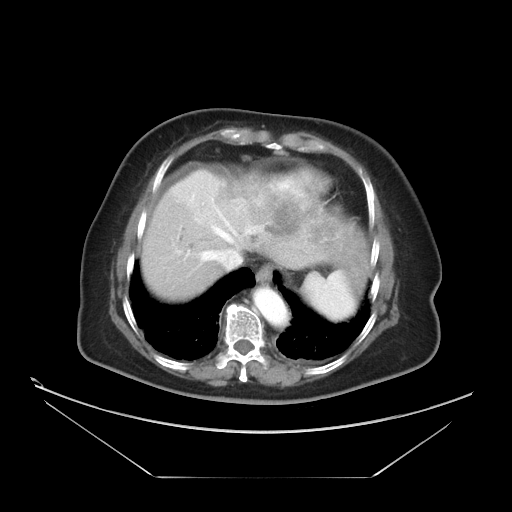 Liver, CT image
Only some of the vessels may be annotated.
Annotated regions:
* liver tumor: 266:202:304:238
* hepatic vessel: 224:219:229:226, 211:225:232:241, 187:250:223:275, 216:208:221:216, 230:227:231:229